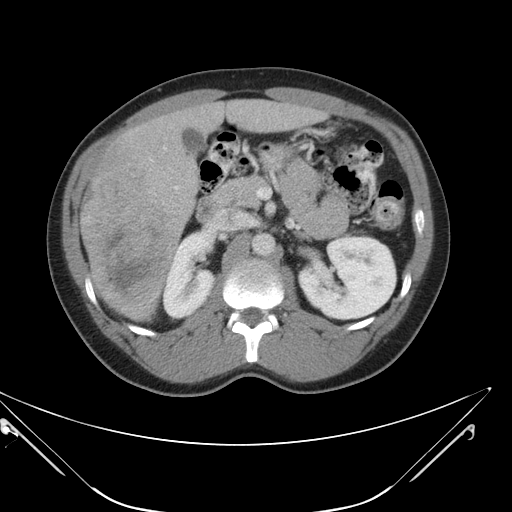
CT slice | Image size 512x512
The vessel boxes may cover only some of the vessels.
* liver tumor: x1=80, y1=179, x2=176, y2=310
* hepatic vessel: x1=175, y1=186, x2=177, y2=189; x1=150, y1=159, x2=152, y2=161; x1=163, y1=147, x2=165, y2=148